T2-weighted MR.
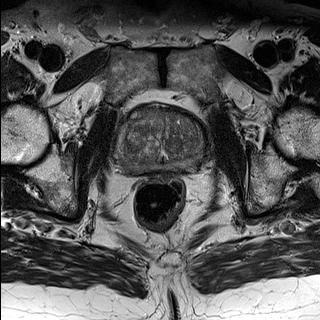
ADC magnetic resonance.
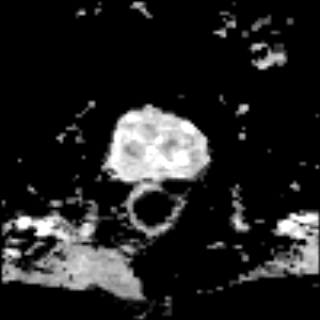
Pelvis, Image size 320x320
<segmentation>
  <prostate_peripheral_zone>118,126,203,171</prostate_peripheral_zone>
  <prostate_transition_zone>124,111,203,163</prostate_transition_zone>
</segmentation>